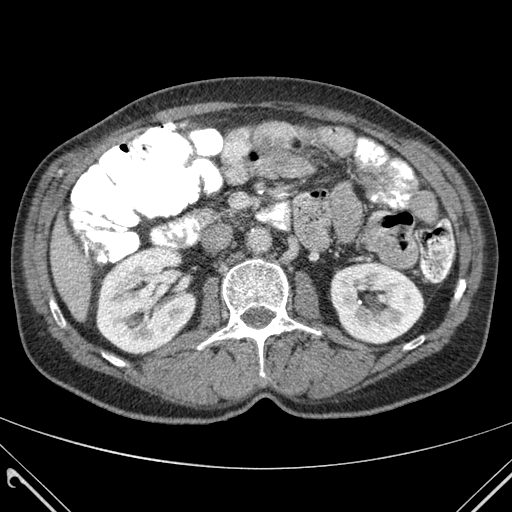

Image size 512x512. CT scan slice. Bone: l=198, t=259, r=320, b=365; l=455, t=280, r=465, b=298; l=103, t=354, r=124, b=365; l=50, t=300, r=64, b=325; l=404, t=336, r=423, b=348.
Liver: l=51, t=213, r=91, b=317.
Kidney: l=97, t=247, r=194, b=352; l=331, t=264, r=422, b=342.